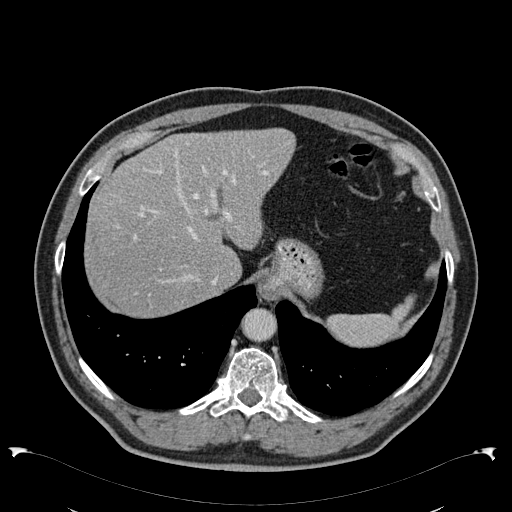 Computed tomography

liver: box=[85, 128, 295, 315]